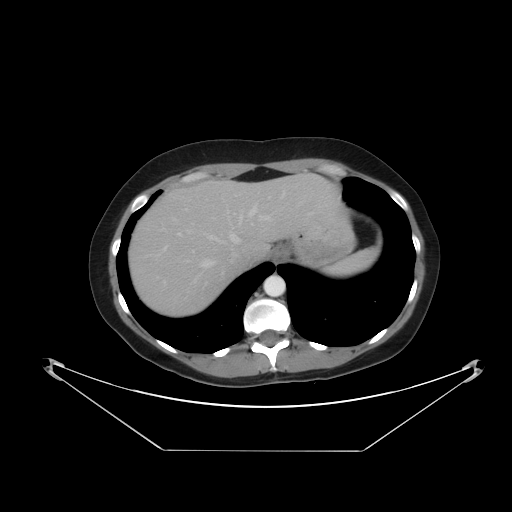
CT slice; Liver
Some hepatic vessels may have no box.
Segmented structures:
• hepatic vessel: box=[282, 192, 284, 196]; box=[258, 215, 269, 220]; box=[177, 233, 180, 234]; box=[187, 230, 190, 232]; box=[205, 234, 241, 243]; box=[249, 204, 256, 215]; box=[163, 281, 165, 282]; box=[239, 214, 241, 223]; box=[200, 259, 216, 267]